240x240; Field of view 240 mm wide, 1.00 mm slice spacing; Brain
FLAIR MRI.
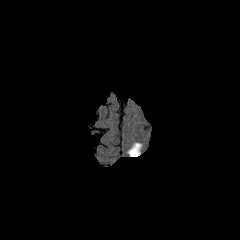
T1-weighted MR image.
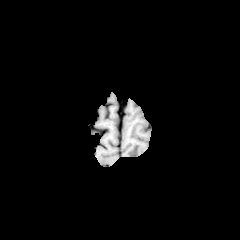
Post-contrast T1-weighted MR.
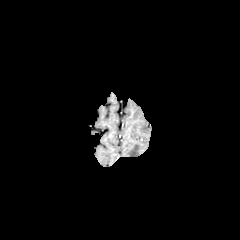
T2-weighted magnetic resonance.
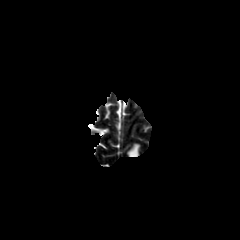
{
  "edema": [
    "(128, 143, 140, 156)"
  ]
}